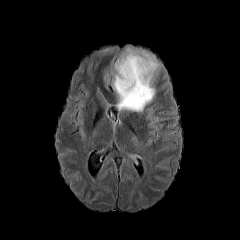
FLAIR magnetic resonance.
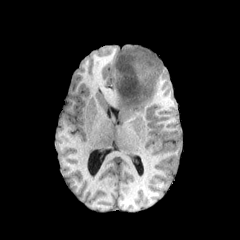
T1-weighted MR.
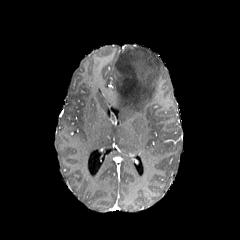
Same slice, post-contrast T1-weighted MR image.
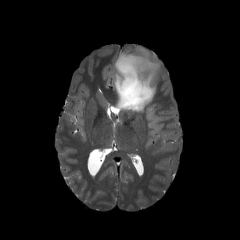
T2-weighted magnetic resonance of the same slice.
Brain. 240x240.
Edema at rect(112, 50, 157, 113).